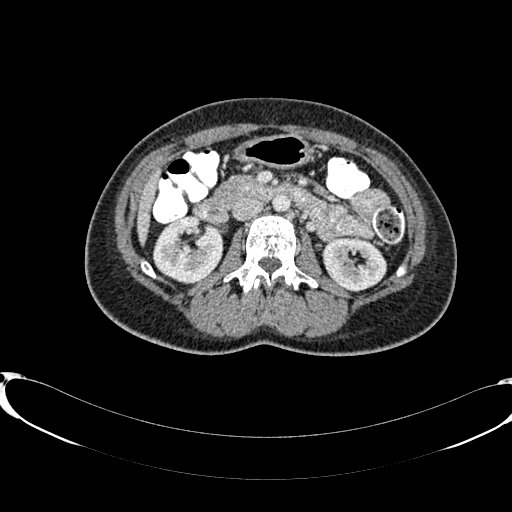
Abdomen | CT | 512x512

Kidney: 154,218,221,281; 324,240,385,289.
Liver: 136,171,159,243.